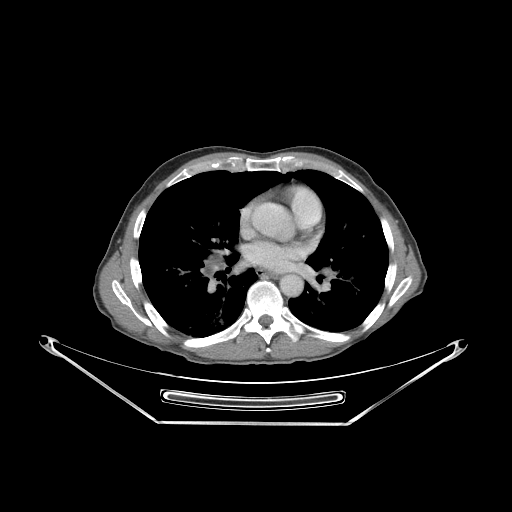

Image size 512x512, CT scan slice, Thorax
Segmented structures:
* bone: x1=385 y1=264 x2=395 y2=290, x1=389 y1=277 x2=411 y2=305, x1=130 y1=258 x2=141 y2=287, x1=382 y1=219 x2=393 y2=249, x1=134 y1=210 x2=144 y2=237, x1=112 y1=281 x2=166 y2=334, x1=182 y1=281 x2=301 y2=347, x1=364 y1=297 x2=387 y2=329, x1=246 y1=157 x2=280 y2=170, x1=309 y1=328 x2=349 y2=341
* lung: x1=138 y1=169 x2=388 y2=336